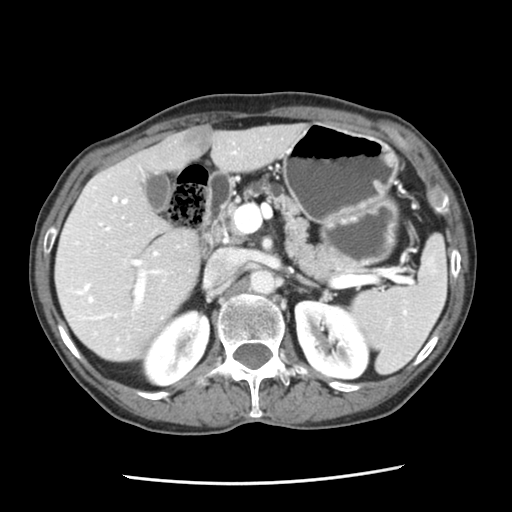 Computed tomography | 512x512
Segmented structures:
• pancreas: [x1=208, y1=180, x2=333, y2=280]